CT scan slice 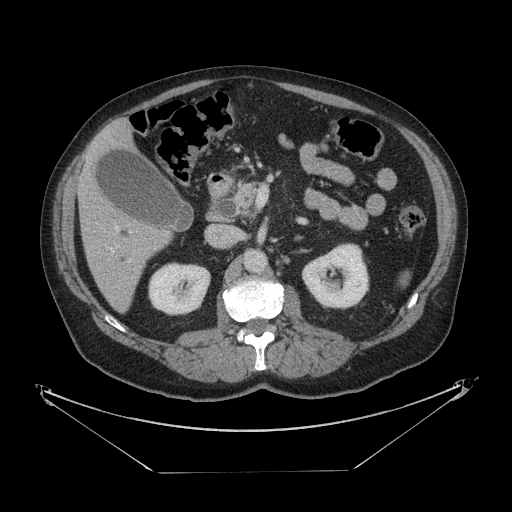 Findings:
* pancreas: <bbox>236, 185, 256, 210</bbox>